FLAIR magnetic resonance.
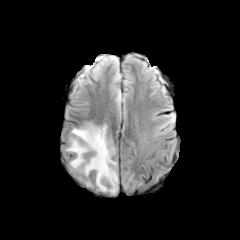
T1-weighted MRI.
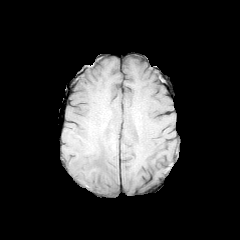
Post-contrast T1-weighted MR image.
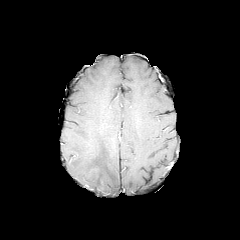
T2-weighted MR.
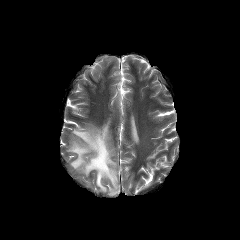
Head
<segmentation>
  <edema>67, 123, 118, 194</edema>
</segmentation>